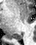
Hippocampus; MRI slice
Posterior hippocampus: box=[7, 33, 21, 39].